Slice 103/155, Brain
FLAIR MR.
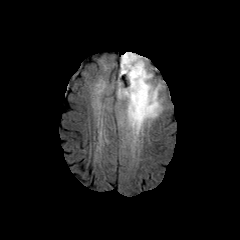
T1-weighted MR.
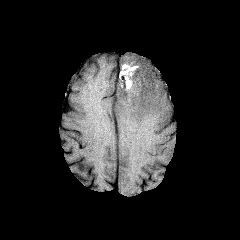
Post-contrast T1-weighted magnetic resonance.
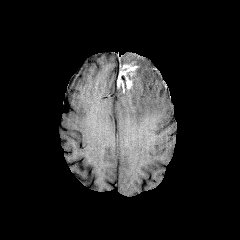
T2-weighted MR.
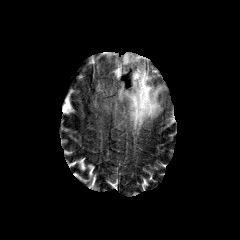
{
  "non-enhancing_tumor_core": [
    {"x1": 120, "y1": 72, "x2": 141, "y2": 88},
    {"x1": 120, "y1": 54, "x2": 136, "y2": 65}
  ],
  "enhancing_tumor": [
    {"x1": 117, "y1": 62, "x2": 137, "y2": 91}
  ],
  "edema": [
    {"x1": 117, "y1": 52, "x2": 165, "y2": 143}
  ]
}